Slice 44 of 155, Head
FLAIR magnetic resonance.
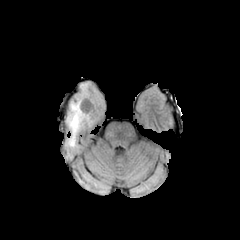
T1-weighted MR image.
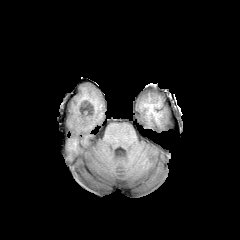
Post-contrast T1-weighted MR.
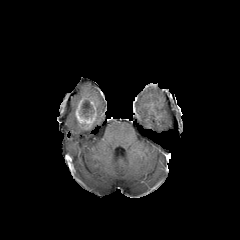
T2-weighted MR image.
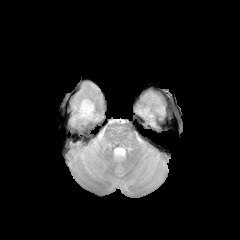
enhancing_tumor:
  - rect(76, 108, 83, 121)
edema:
  - rect(68, 98, 94, 134)
  - rect(70, 135, 75, 146)